FLAIR MR image.
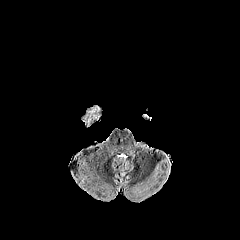
T1-weighted magnetic resonance.
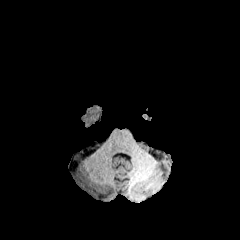
Post-contrast T1-weighted magnetic resonance.
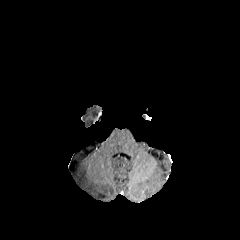
T2-weighted MRI.
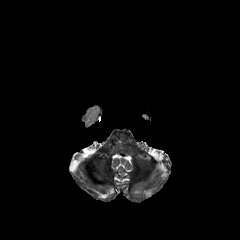
240x240 px.
edema:
  - bbox(82, 109, 92, 126)